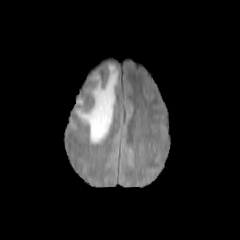
FLAIR MR image.
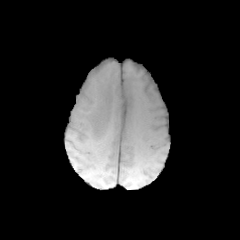
T1-weighted MR.
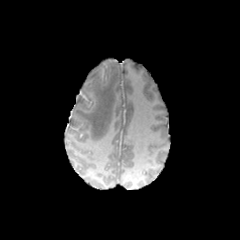
Post-contrast T1-weighted magnetic resonance.
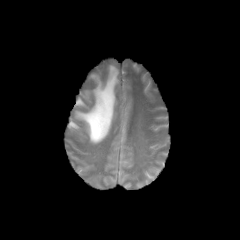
T2-weighted MR image.
Image size 240x240
The edema is bounded by [74,64,118,143]. The non-enhancing tumor core lies within [81,92,89,104].